CT slice; Slice 362/771
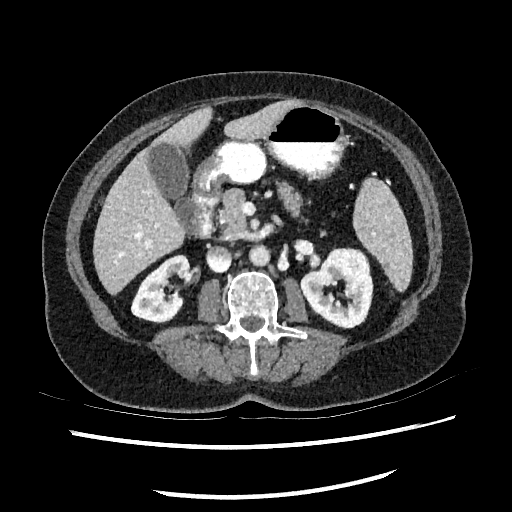 2 kidney regions are located at rect(301, 249, 372, 327); rect(131, 256, 189, 321). 2 liver regions appear at rect(224, 100, 294, 139); rect(95, 107, 211, 293).